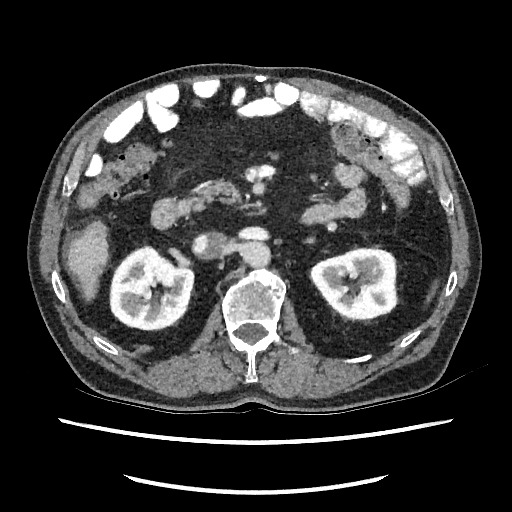

Liver; CT
Liver = <bbox>68, 222, 107, 301</bbox>.
Kidney = <bbox>110, 246, 194, 330</bbox>, <bbox>310, 248, 397, 320</bbox>.